Field of view 240 mm wide, 1.00 mm slice spacing, Head, Slice index 39
FLAIR MR image.
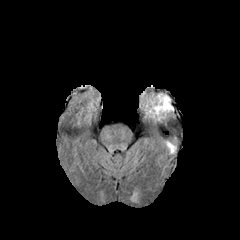
T1-weighted MR image.
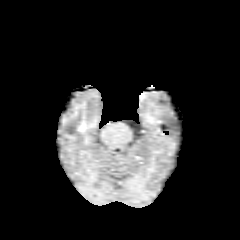
Post-contrast T1-weighted MR.
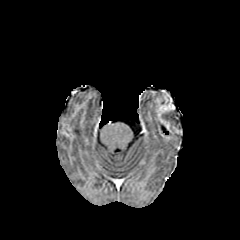
T2-weighted MR.
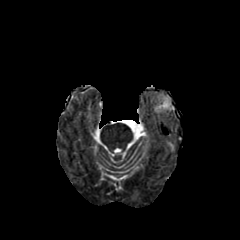
• edema: (left=167, top=142, right=175, bottom=153)
• enhancing tumor: (left=154, top=92, right=174, bottom=118)